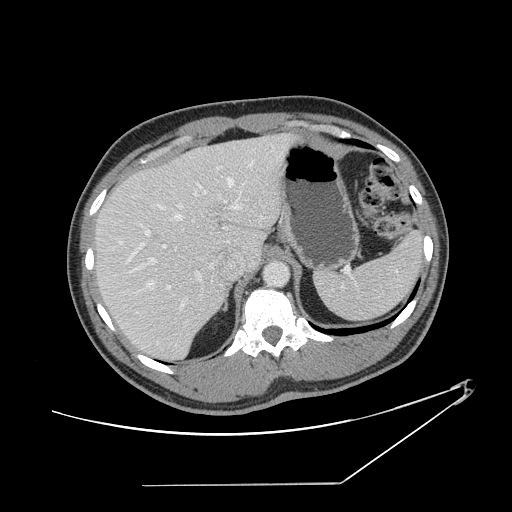 Computed tomography
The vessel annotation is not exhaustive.
{"partial": true, "hepatic_vessel": {"n_total": 27, "boxes": ["bbox(196, 182, 201, 187)", "bbox(175, 214, 181, 219)", "bbox(147, 281, 154, 288)", "bbox(135, 264, 144, 269)", "bbox(159, 206, 165, 209)", "bbox(200, 287, 203, 297)", "bbox(181, 298, 186, 307)", "bbox(228, 178, 233, 186)", "bbox(248, 160, 253, 167)", "bbox(136, 244, 143, 250)", "bbox(146, 231, 149, 234)", "bbox(148, 257, 155, 263)", "bbox(125, 254, 133, 263)", "bbox(233, 201, 241, 208)", "bbox(196, 272, 200, 280)"]}}